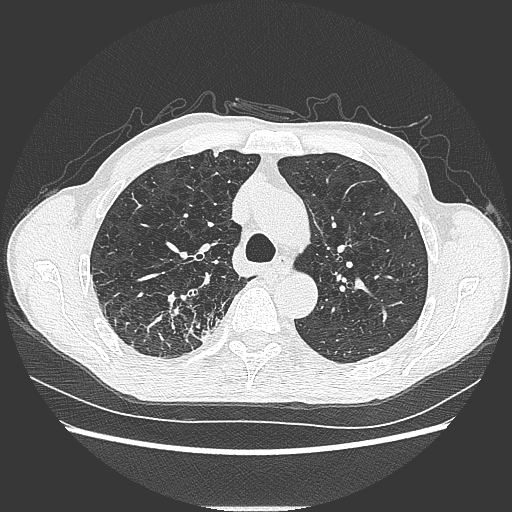
CT scan slice
Lung tumor at x1=162 y1=296 x2=229 y2=350.